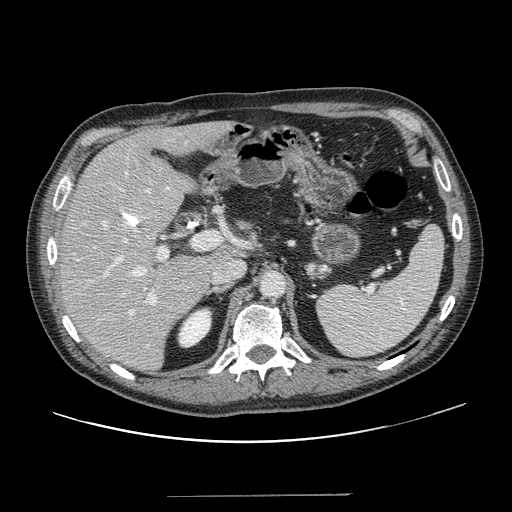 512x512 | CT
Pancreas: bounding box bbox(231, 216, 254, 232).